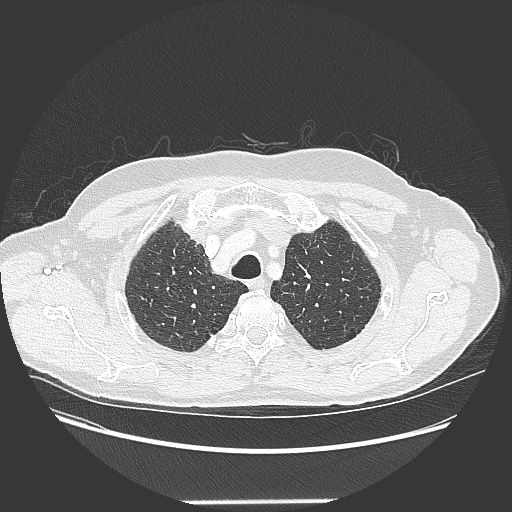

CT slice; 512x512 px; Thorax
Findings:
• lung tumor: region(181, 224, 205, 248)